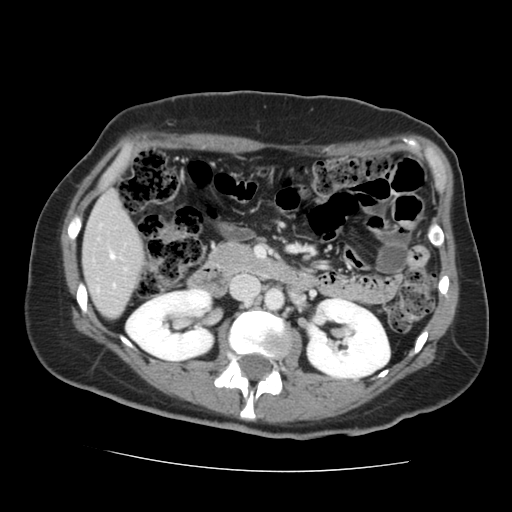 Computed tomography; Liver
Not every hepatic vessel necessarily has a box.
Annotated regions:
• hepatic vessel: bbox=[110, 253, 114, 259]; bbox=[113, 285, 114, 286]